FLAIR MRI.
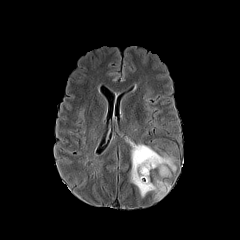
T1-weighted magnetic resonance.
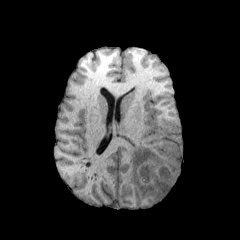
Post-contrast T1-weighted MR image.
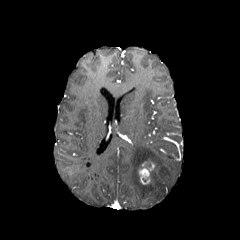
T2-weighted magnetic resonance.
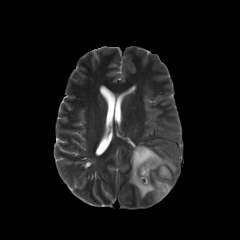
Brain | 240x240
{
  "enhancing_tumor": [
    "left=138, top=160, right=155, bottom=185"
  ],
  "edema": [
    "left=130, top=144, right=177, bottom=200"
  ]
}